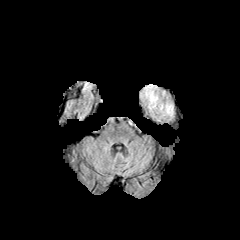
FLAIR magnetic resonance.
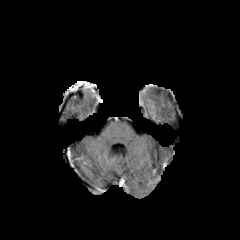
T1-weighted MRI.
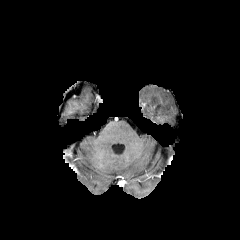
Same slice, post-contrast T1-weighted MR image.
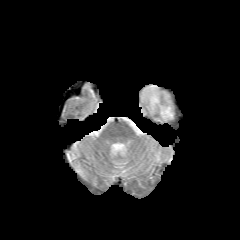
T2-weighted MR image.
Head.
edema:
  - l=139, t=84, r=173, b=119